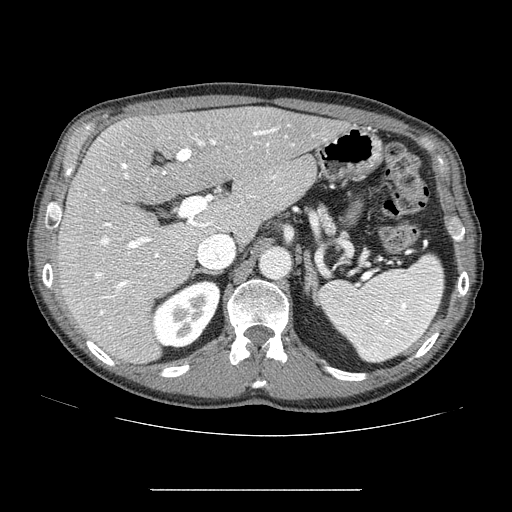
CT slice | 512x512
Pancreas — (318,206,334,233).